FLAIR MR.
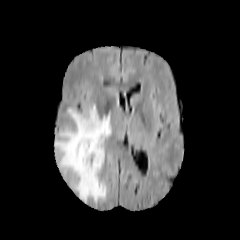
T1-weighted MR image.
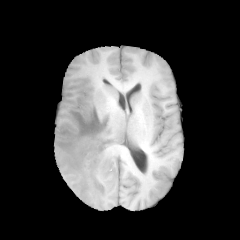
Post-contrast T1-weighted magnetic resonance.
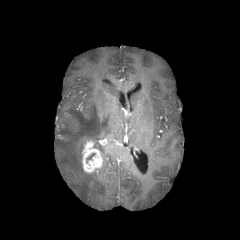
T2-weighted MRI.
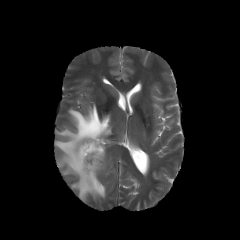
Image size 240x240, Head
Edema = 55, 105, 111, 202.
Enhancing tumor = 81, 140, 102, 172.
Non-enhancing tumor core = 86, 153, 95, 163.